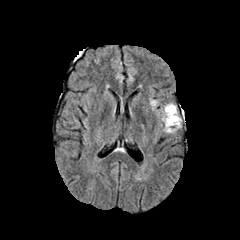
FLAIR magnetic resonance.
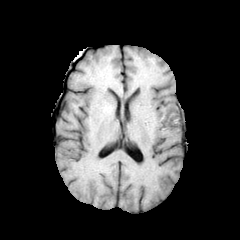
T1-weighted MRI.
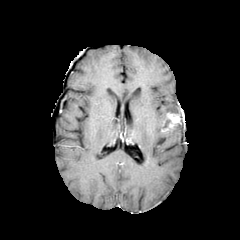
Same slice, post-contrast T1-weighted MR image.
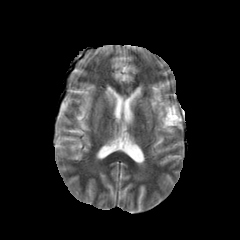
Same slice, T2-weighted MR image.
Head.
Edema: x1=157, y1=102, x2=180, y2=128; x1=162, y1=122, x2=181, y2=136; x1=149, y1=98, x2=157, y2=110.
Non-enhancing tumor core: x1=169, y1=110, x2=184, y2=119.
Enhancing tumor: x1=166, y1=112, x2=183, y2=128.